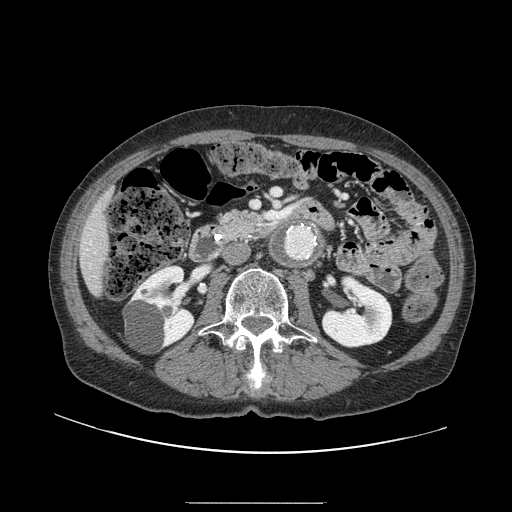 512x512 px. Computed tomography.

{
  "pancreas": [
    "bbox(220, 209, 268, 241)"
  ]
}